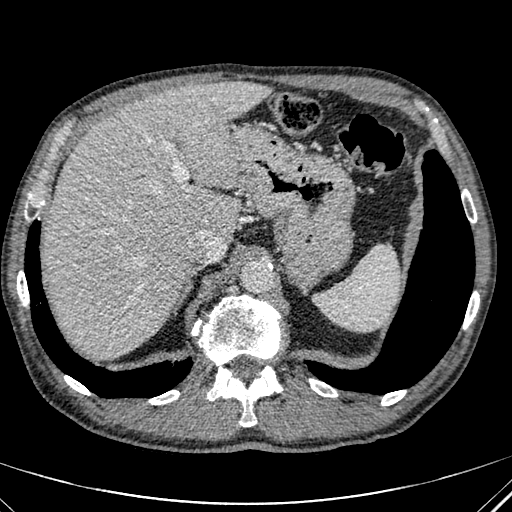

Computed tomography, Abdomen
The liver is at box(45, 81, 270, 359).